FLAIR MR image.
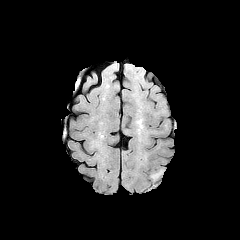
T1-weighted MR image.
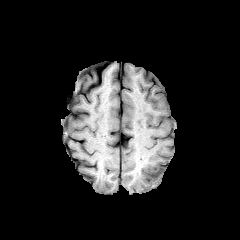
Post-contrast T1-weighted MR.
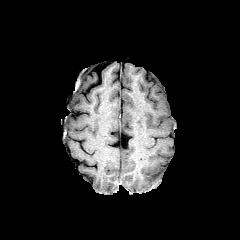
T2-weighted magnetic resonance.
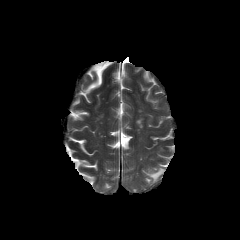
240x240 px, Brain
edema:
  - bbox(151, 168, 162, 179)